Computed tomography | Slice 22 of 82 | Liver

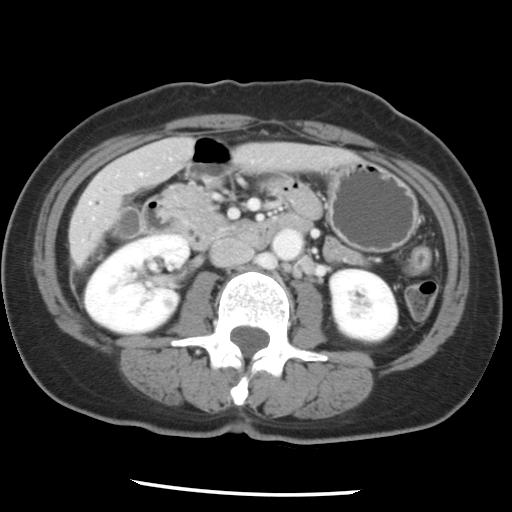
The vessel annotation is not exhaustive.
Hepatic vessel: bounding box <bbox>139, 173, 141, 174</bbox>.